CT; Field of view 424 mm wide, 5.00 mm slice spacing 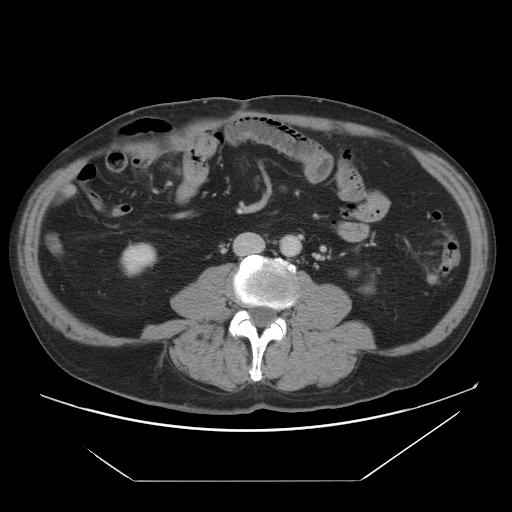

<segmentation>
  <kidney>(125, 246, 152, 268)</kidney>
</segmentation>